Head, Slice 72/155
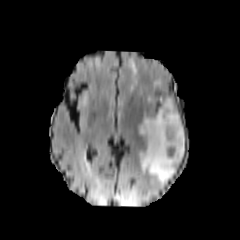
FLAIR MR.
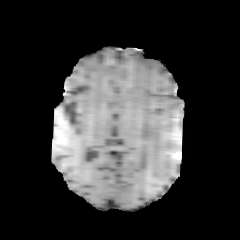
T1-weighted MRI.
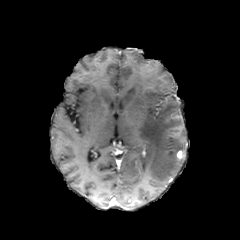
Post-contrast T1-weighted magnetic resonance.
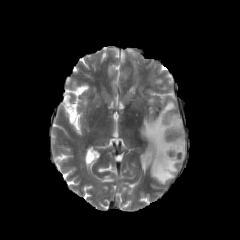
Same slice, T2-weighted MRI.
2 edema regions appear at 129, 61, 140, 84; 138, 96, 186, 184.